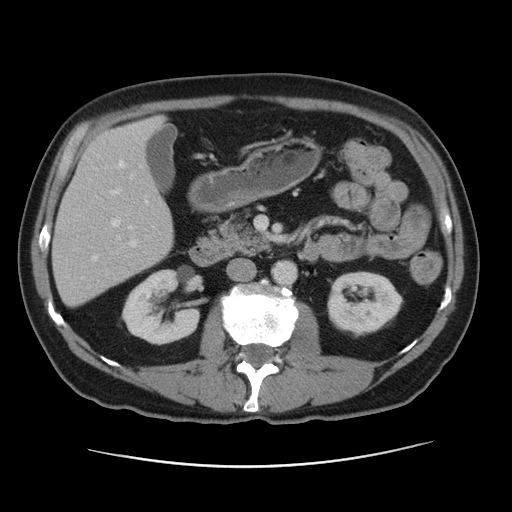
CT slice | Image size 512x512 | Liver
liver: box=[52, 118, 174, 302] | kidney: box=[327, 271, 402, 336]; box=[123, 270, 198, 343]